Image size 512x512; CT image 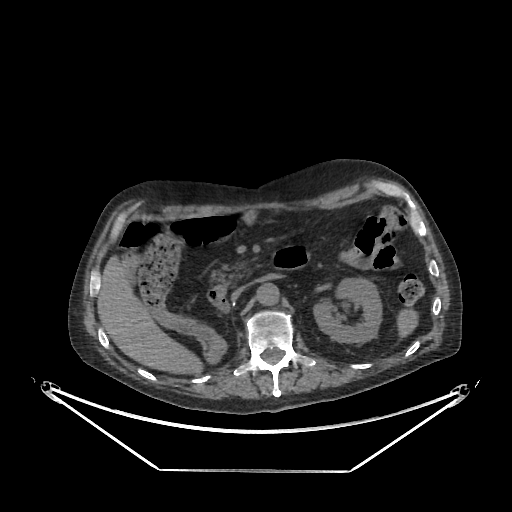 Kidney = box(313, 277, 381, 343).
Liver = box(98, 255, 202, 375).